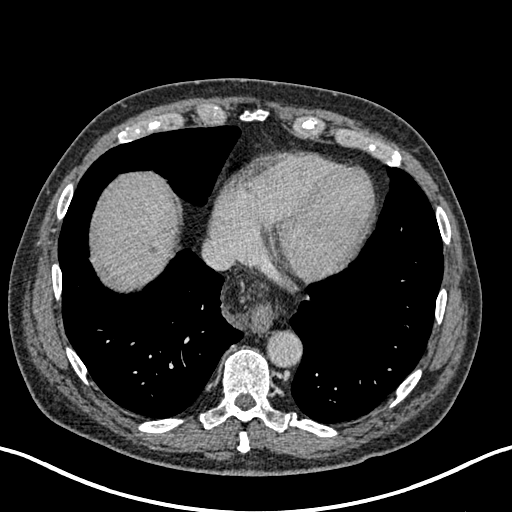
CT; Liver
{"liver_lesion": ["bbox=[148, 244, 157, 254]"], "liver": ["bbox=[91, 172, 178, 288]"]}